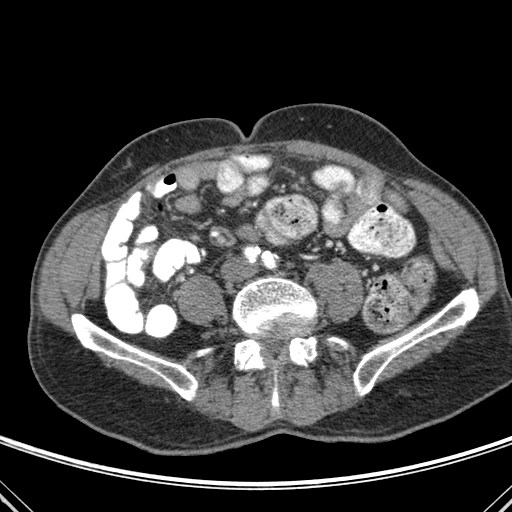 CT slice
Annotated regions:
• bone: (271, 377, 278, 408), (285, 337, 316, 365), (233, 277, 316, 335), (234, 339, 266, 369), (353, 288, 479, 395), (71, 314, 197, 400), (328, 337, 346, 347)